Slice 428/605 | CT | Thorax

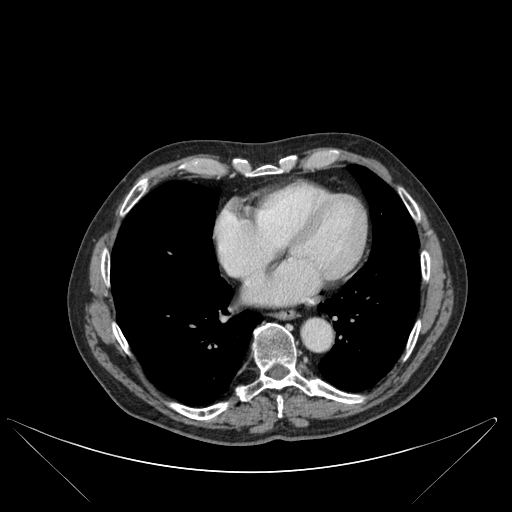

{"bone": ["l=402, t=193, r=419, b=219", "l=170, t=403, r=227, b=419", "l=237, t=323, r=362, b=403", "l=405, t=321, r=420, b=357", "l=246, t=166, r=282, b=176", "l=421, t=251, r=430, b=279", "l=112, t=324, r=127, b=352", "l=101, t=253, r=109, b=283", "l=277, t=396, r=282, b=416", "l=121, t=179, r=147, b=214"], "lung": ["l=318, t=164, r=419, b=391", "l=110, t=181, r=262, b=405"]}